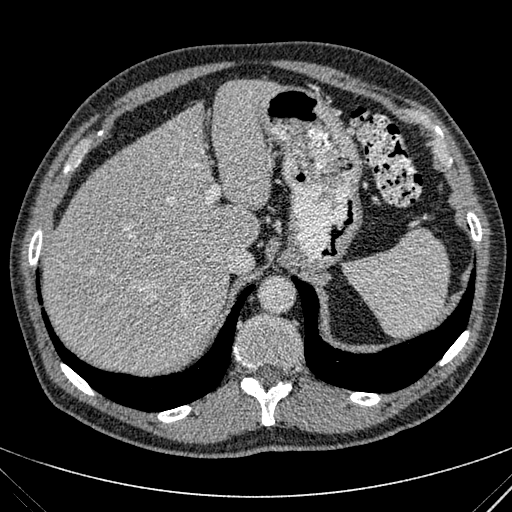
Computed tomography
liver:
  - 43, 80, 279, 371